Head.
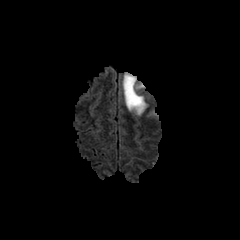
FLAIR MR image.
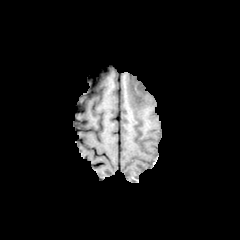
T1-weighted MRI.
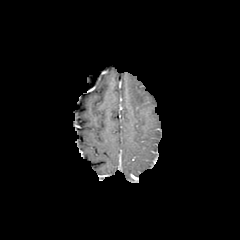
Post-contrast T1-weighted magnetic resonance.
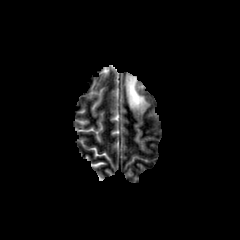
Same slice, T2-weighted magnetic resonance.
Edema: bounding box 123 75 148 114.